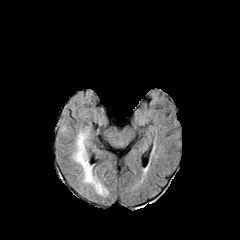
FLAIR MR image.
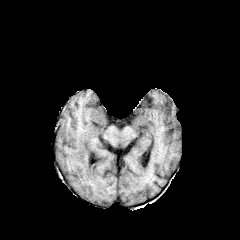
T1-weighted magnetic resonance.
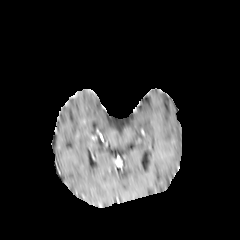
Post-contrast T1-weighted magnetic resonance.
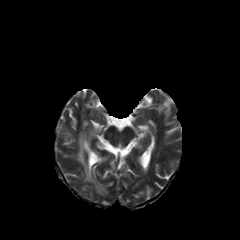
T2-weighted magnetic resonance.
Brain
Annotated regions:
- edema: l=72, t=130, r=108, b=195